Slice index 41
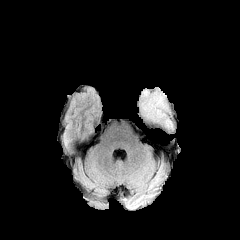
FLAIR MR.
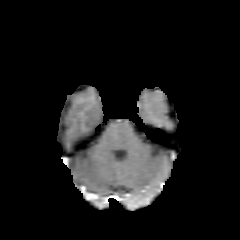
T1-weighted MRI.
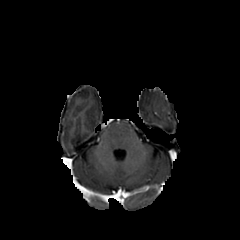
Same slice, post-contrast T1-weighted magnetic resonance.
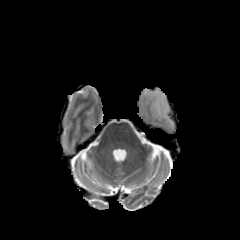
T2-weighted MR image of the same slice.
The edema is at left=142, top=92, right=172, bottom=128.